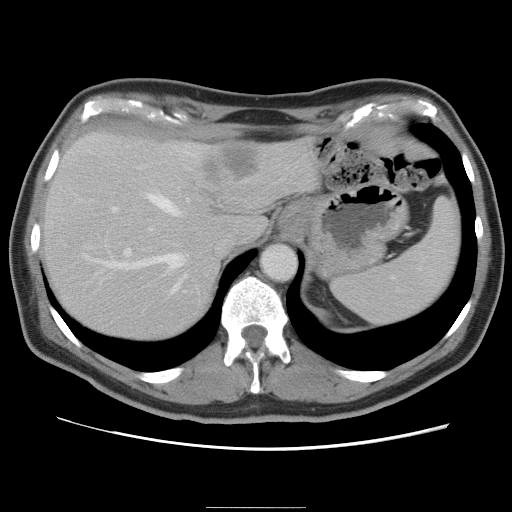 Computed tomography; Abdomen

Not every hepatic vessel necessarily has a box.
Hepatic vessel = bbox(82, 252, 184, 269); bbox(170, 282, 178, 292); bbox(149, 227, 152, 230); bbox(145, 192, 179, 215); bbox(111, 207, 116, 210); bbox(182, 274, 186, 277); bbox(124, 248, 130, 254).
Liver tumor = bbox(206, 144, 256, 185).